Slice index 130, Computed tomography
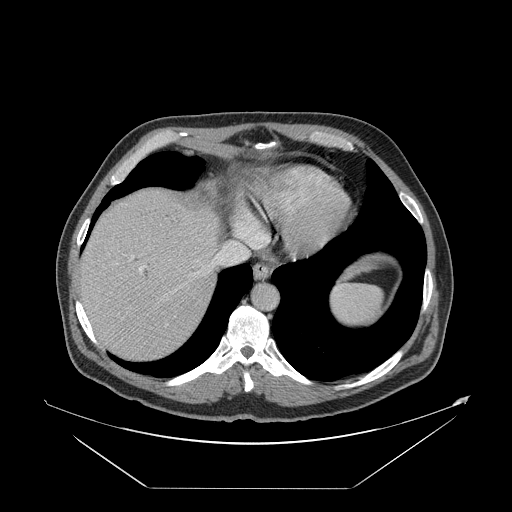
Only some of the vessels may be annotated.
6 hepatic vessel regions appear at [x1=128, y1=255, x2=133, y2=261], [x1=177, y1=241, x2=248, y2=288], [x1=235, y1=228, x2=255, y2=248], [x1=164, y1=294, x2=168, y2=297], [x1=139, y1=265, x2=148, y2=273], [x1=114, y1=263, x2=117, y2=264].